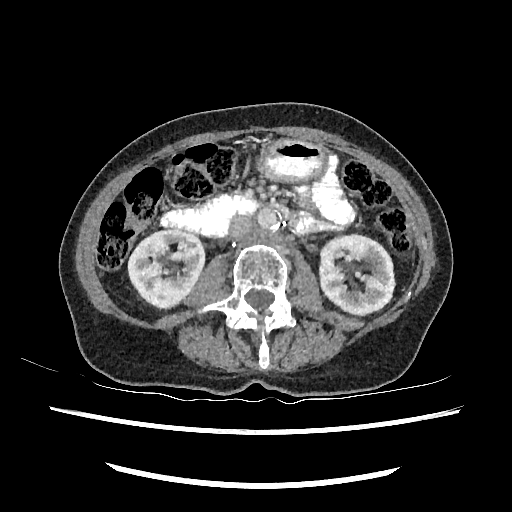 Abdomen, Computed tomography
Kidney = 128 228 204 307, 320 236 393 313.